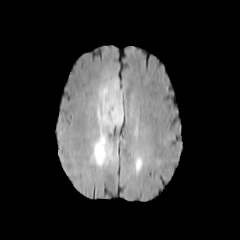
FLAIR MR image.
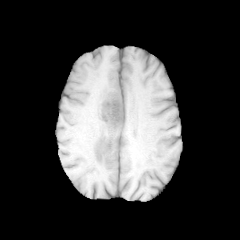
T1-weighted MR image of the same slice.
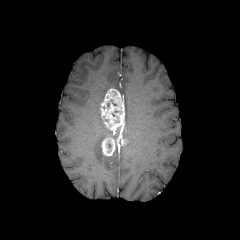
Post-contrast T1-weighted MRI.
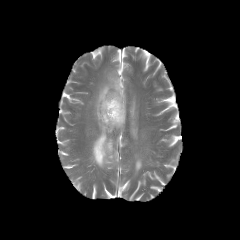
T2-weighted MR image.
Image size 240x240
The enhancing tumor is at left=99, top=89, right=125, bottom=155. 2 edema regions are located at left=135, top=158, right=142, bottom=168; left=92, top=80, right=120, bottom=166.